Liver. CT. Slice 30/54.
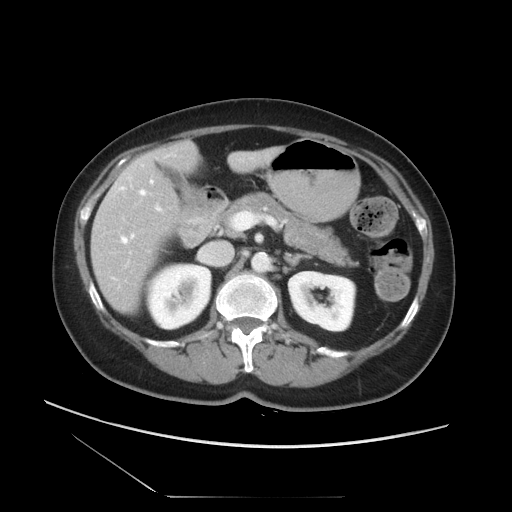

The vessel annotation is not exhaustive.
Hepatic vessel at [141, 164, 143, 166], [155, 205, 161, 210], [121, 234, 133, 243], [150, 180, 152, 183], [128, 177, 130, 181], [140, 190, 146, 195], [232, 212, 254, 230], [115, 185, 124, 190], [112, 278, 114, 279], [166, 154, 174, 156].